Head | Slice 82 of 155
FLAIR MR image.
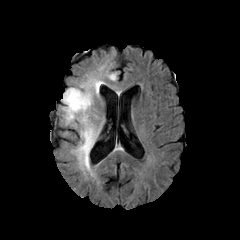
T1-weighted MRI.
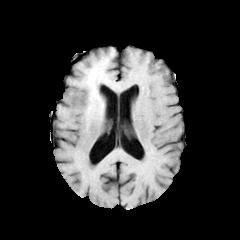
Post-contrast T1-weighted MR image.
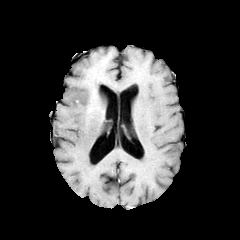
T2-weighted magnetic resonance.
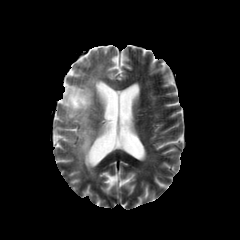
2 edema regions appear at <box>95,81,103,101</box>, <box>61,66,116,177</box>. The non-enhancing tumor core is at <box>87,77,102,93</box>.